CT; Slice 592 of 647 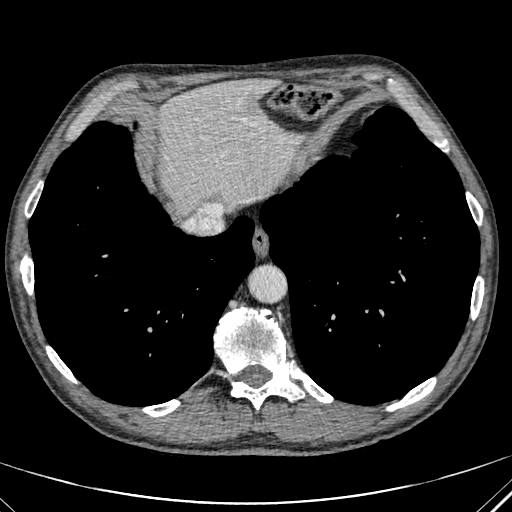

{
  "liver": [
    "box=[159, 78, 296, 212]"
  ]
}